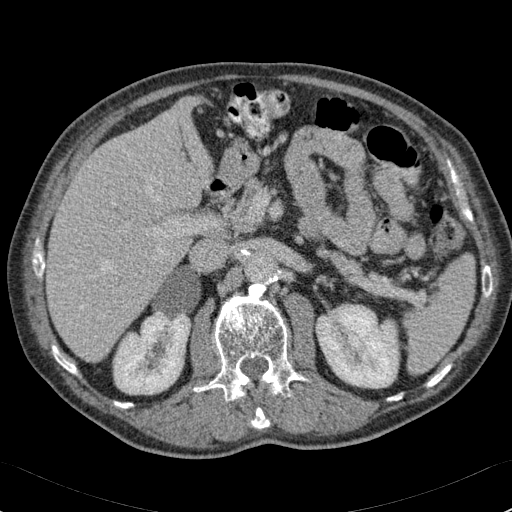

CT slice
liver: region(45, 99, 208, 358); region(177, 215, 188, 231) | kidney: region(114, 312, 190, 393); region(316, 305, 398, 388)